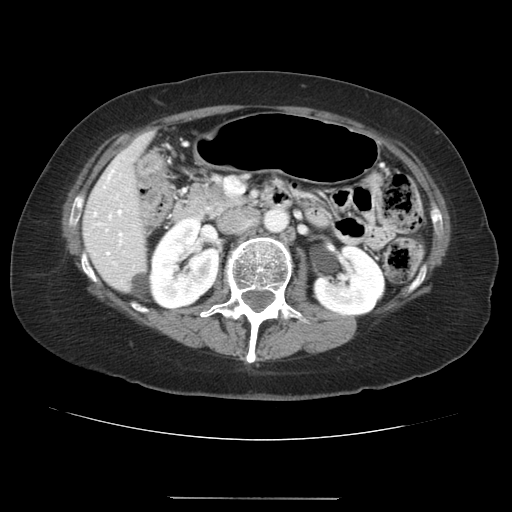 CT slice.

The colon tumor appears at 136, 153, 172, 226.